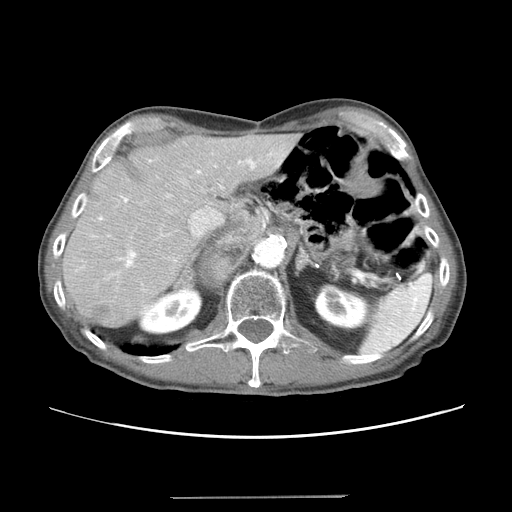
Image size 512x512, CT slice
colon tumor: left=309, top=229, right=354, bottom=260